Slice 83/155. Brain.
FLAIR MRI.
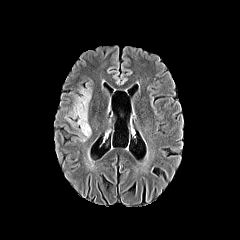
T1-weighted MR image.
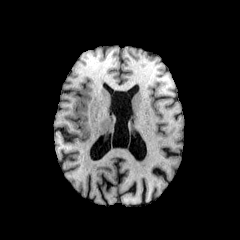
Post-contrast T1-weighted MR.
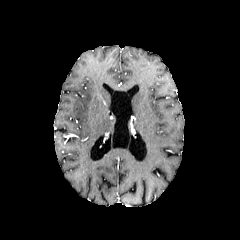
T2-weighted magnetic resonance.
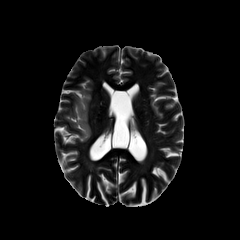
The edema lies within 64,82,92,142.